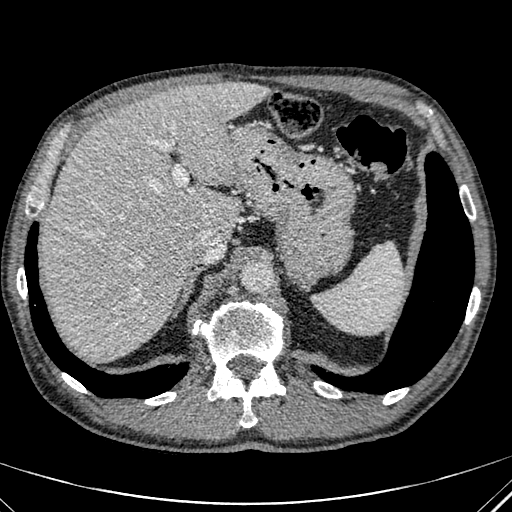
Image size 512x512; CT

Liver — (left=43, top=82, right=269, bottom=361).